Slice index 50 | Brain
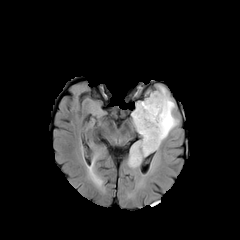
FLAIR MR image.
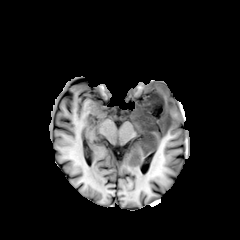
T1-weighted MRI.
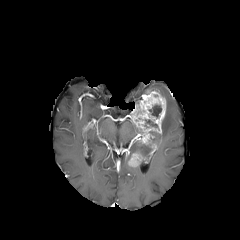
Same slice, post-contrast T1-weighted MRI.
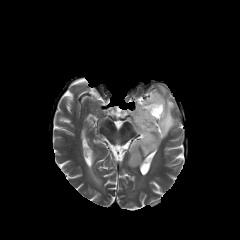
T2-weighted MR image.
- non-enhancing tumor core: (x1=149, y1=105, x2=161, y2=117), (x1=145, y1=120, x2=157, y2=127)
- edema: (x1=152, y1=85, x2=178, y2=144), (x1=129, y1=141, x2=152, y2=159)
- enhancing tumor: (x1=131, y1=91, x2=166, y2=144)